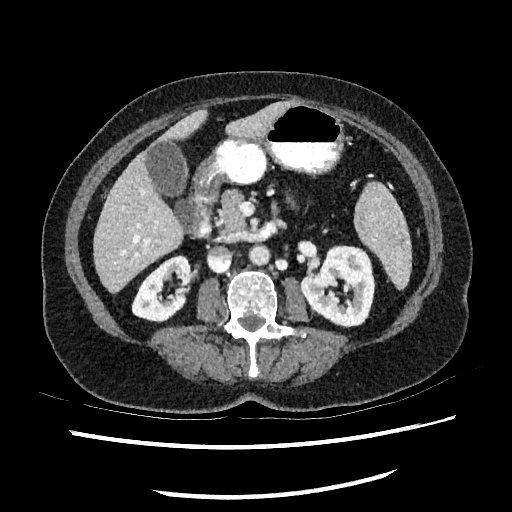 Image size 512x512. Liver. CT.
Liver at l=227, t=101, r=288, b=138; l=93, t=149, r=182, b=293; l=156, t=111, r=204, b=143.
Kidney at l=132, t=256, r=189, b=320; l=302, t=247, r=373, b=325; l=308, t=247, r=315, b=255.